FLAIR MR.
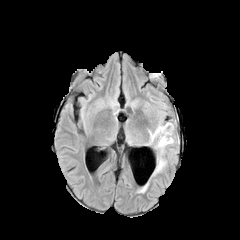
T1-weighted magnetic resonance.
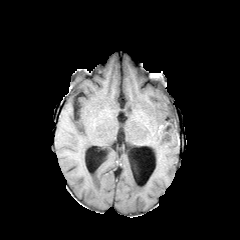
Post-contrast T1-weighted MR.
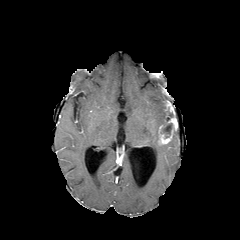
T2-weighted MR.
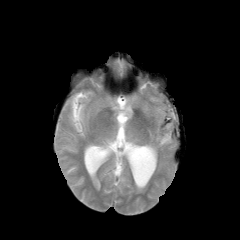
Image size 240x240.
{"edema": ["region(156, 154, 166, 172)", "region(146, 106, 174, 152)"], "enhancing_tumor": ["region(159, 135, 169, 143)"]}